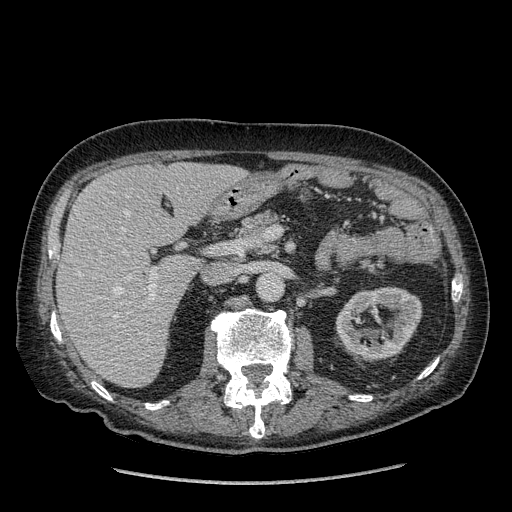
Liver, Computed tomography
Kidney: <bbox>336, 287, 421, 360</bbox>.
Liver: <bbox>56, 162, 243, 387</bbox>.